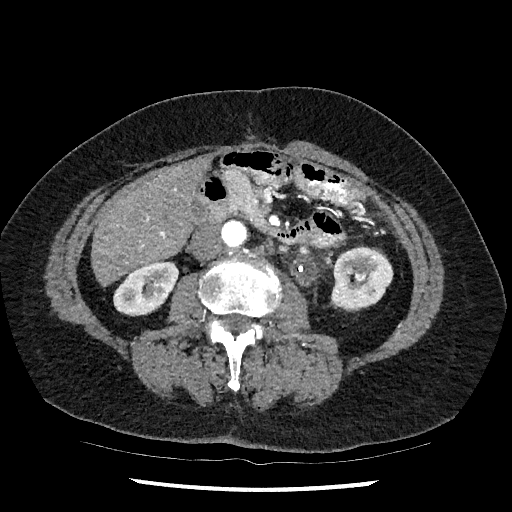 Computed tomography
liver:
  - l=91, t=158, r=208, b=285
kidney:
  - l=332, t=248, r=392, b=308
  - l=114, t=262, r=178, b=314